CT scan slice, 512x512
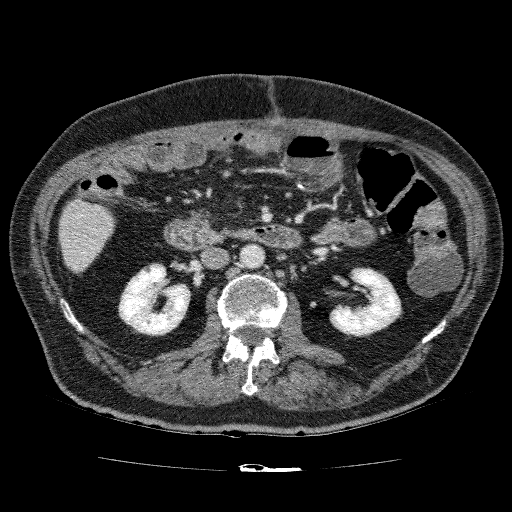 • liver: box(58, 198, 116, 275)
• kidney: box(119, 264, 189, 335); box(330, 268, 400, 335)